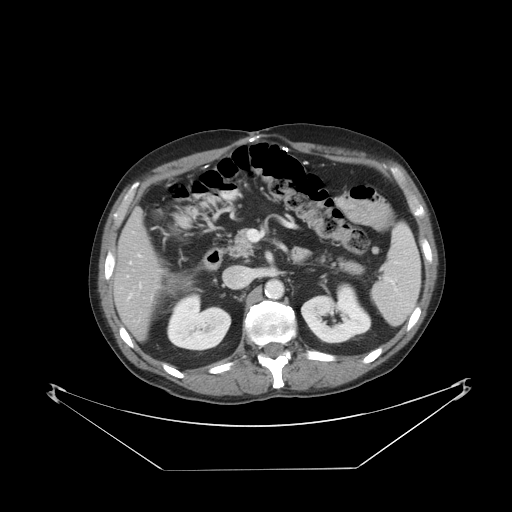

Computed tomography | Abdomen

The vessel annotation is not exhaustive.
4 hepatic vessel regions are bounded by {"x1": 138, "y1": 254, "x2": 141, "y2": 256}, {"x1": 139, "y1": 281, "x2": 141, "y2": 287}, {"x1": 129, "y1": 261, "x2": 131, "y2": 263}, {"x1": 127, "y1": 293, "x2": 132, "y2": 299}.